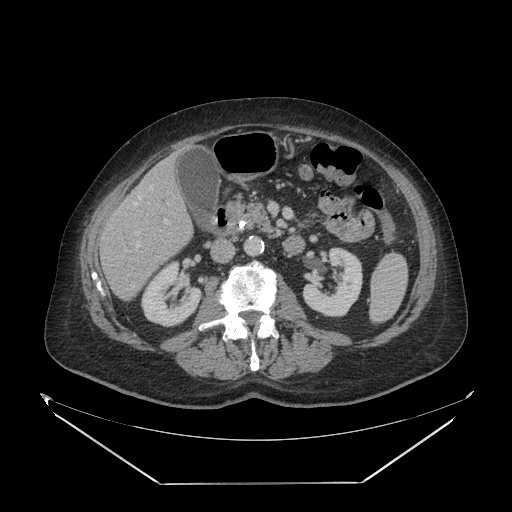 Image size 512x512. Abdomen. CT image.
{"pancreas": ["x1=244 y1=201 x2=275 y2=235"]}